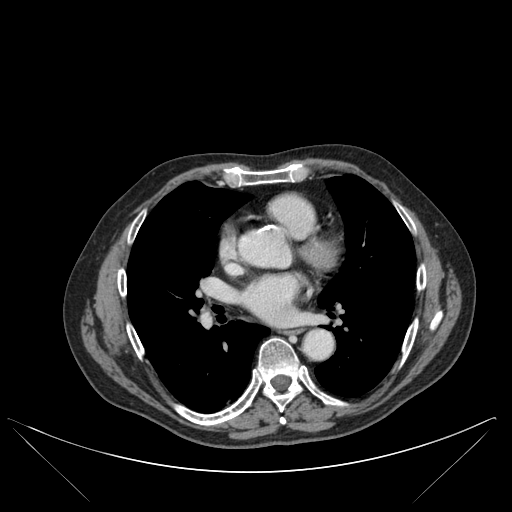
CT image. Chest.

bone:
  - 417 265 426 289
  - 402 319 417 363
  - 431 312 441 328
  - 175 338 345 425
  - 117 269 126 296
  - 127 325 143 358
  - 398 207 414 228
  - 128 211 145 241
  - 226 165 300 185
lung:
  - 127 181 269 412
  - 315 174 415 397